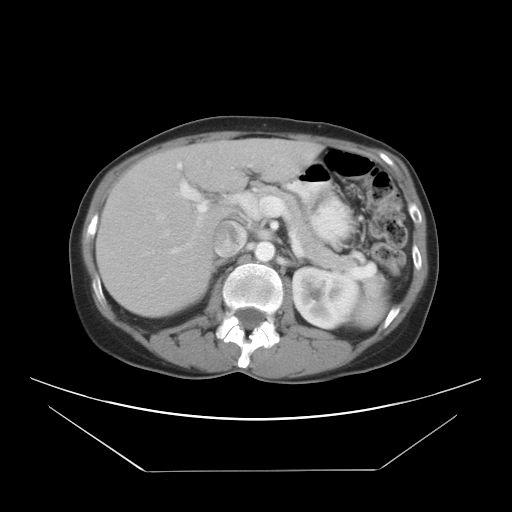

Liver, Computed tomography, 512x512
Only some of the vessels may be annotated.
partial: true
hepatic_vessel:
  # 15 of 18 shown
  - x1=145, y1=250, x2=153, y2=253
  - x1=179, y1=179, x2=185, y2=185
  - x1=192, y1=223, x2=201, y2=237
  - x1=220, y1=185, x2=222, y2=187
  - x1=245, y1=148, x2=253, y2=156
  - x1=246, y1=163, x2=252, y2=165
  - x1=154, y1=209, x2=165, y2=219
  - x1=168, y1=241, x2=191, y2=252
  - x1=161, y1=229, x2=168, y2=236
  - x1=242, y1=162, x2=244, y2=163
  - x1=176, y1=161, x2=180, y2=167
  - x1=173, y1=191, x2=179, y2=195
  - x1=149, y1=198, x2=152, y2=199
  - x1=181, y1=185, x2=192, y2=198
  - x1=234, y1=176, x2=242, y2=181